FLAIR MR.
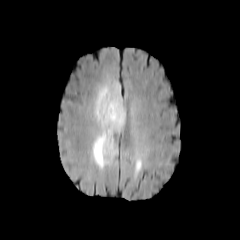
T1-weighted MR.
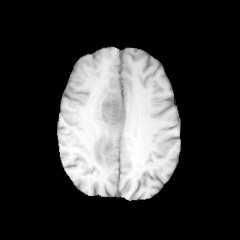
Post-contrast T1-weighted MRI.
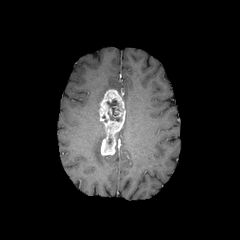
T2-weighted MRI.
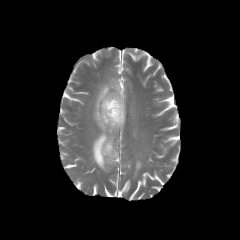
Image size 240x240
The enhancing tumor is located at [99,89,125,155]. 2 edema regions are bounded by [135,160,142,171], [91,82,120,171]. The non-enhancing tumor core is located at [106,98,122,121].